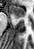 Hippocampus, MRI

Anterior hippocampus: region(10, 6, 25, 18).